Chest. CT.

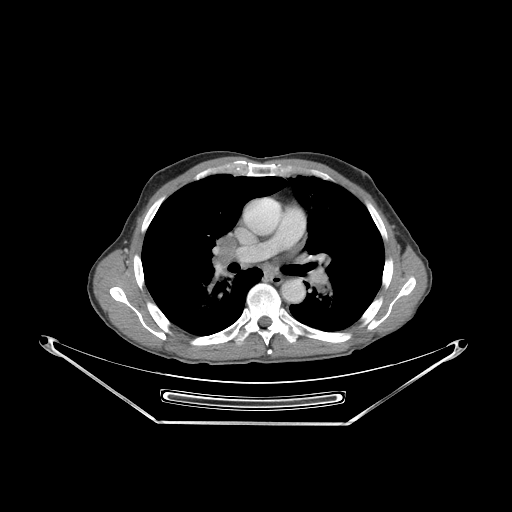 lung: (x1=141, y1=174, x2=384, y2=335) | bone: (x1=247, y1=163, x2=275, y2=175), (x1=134, y1=256, x2=143, y2=288), (x1=192, y1=284, x2=299, y2=345), (x1=142, y1=198, x2=162, y2=230), (x1=368, y1=277, x2=415, y2=329), (x1=304, y1=326, x2=354, y2=342), (x1=383, y1=260, x2=392, y2=287), (x1=362, y1=297, x2=382, y2=323), (x1=110, y1=287, x2=169, y2=339), (x1=368, y1=204, x2=386, y2=237)